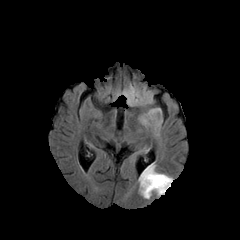
FLAIR magnetic resonance.
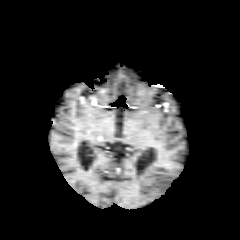
T1-weighted magnetic resonance of the same slice.
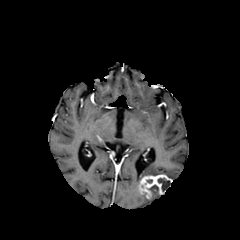
Post-contrast T1-weighted MRI of the same slice.
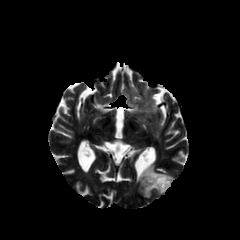
T2-weighted magnetic resonance of the same slice.
240x240
The enhancing tumor is located at 139,174,172,198. The edema lies within 136,161,173,198. The non-enhancing tumor core appears at 158,179,170,190.